CT slice. Image size 512x512. Slice index 37. Abdomen.
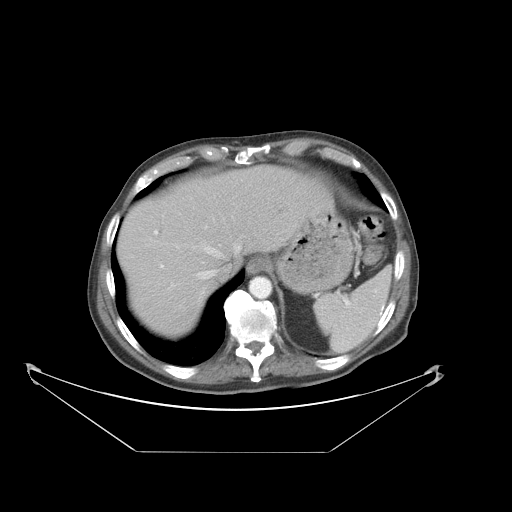

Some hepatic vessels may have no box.
hepatic_vessel:
  - 234,244,241,254
  - 229,266,231,267
  - 161,265,163,267
  - 199,289,205,305
  - 199,269,217,279
  - 154,230,157,234
  - 192,242,228,260
  - 174,244,179,247
  - 205,226,207,228